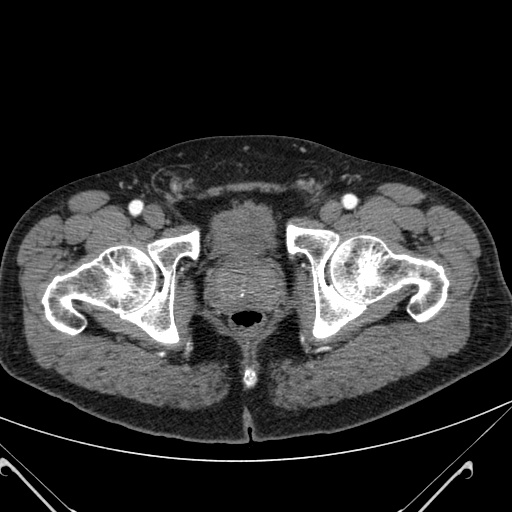 512x512 | CT image

Urinary bladder: bounding box box=[210, 201, 275, 258].